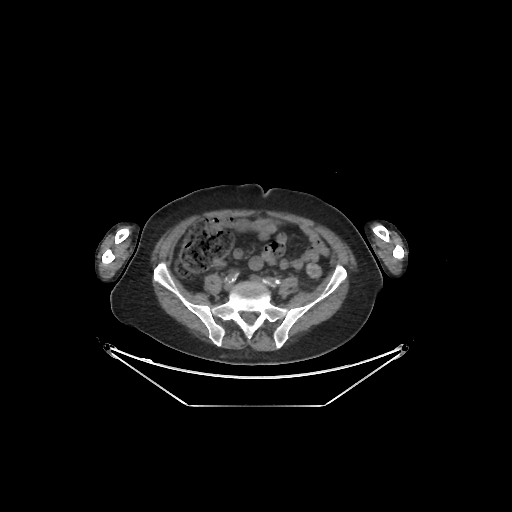
CT image
5 bone regions appear at (x1=373, y1=225, x2=389, y2=241), (x1=393, y1=245, x2=403, y2=258), (x1=115, y1=228, x2=128, y2=243), (x1=154, y1=263, x2=346, y2=347), (x1=102, y1=249, x2=114, y2=264).